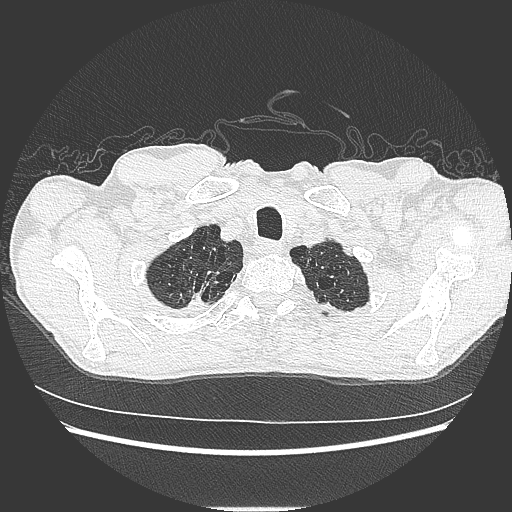 CT
lung_tumor:
  - (164,270,219,317)